FLAIR MR.
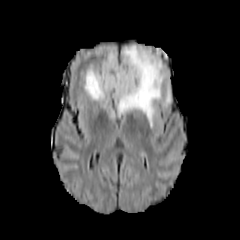
T1-weighted MRI.
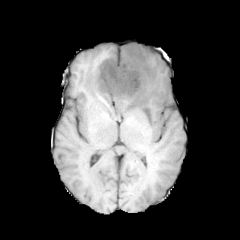
Post-contrast T1-weighted MRI.
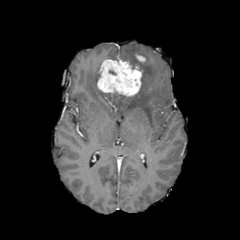
T2-weighted magnetic resonance.
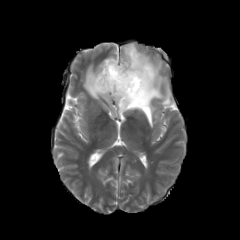
Head
<segmentation>
  <non-enhancing_tumor_core>(x1=107, y1=93, x2=135, y2=105)</non-enhancing_tumor_core>
  <edema>(x1=83, y1=44, x2=171, y2=127)</edema>
  <enhancing_tumor>(x1=97, y1=59, x2=141, y2=96)</enhancing_tumor>
</segmentation>